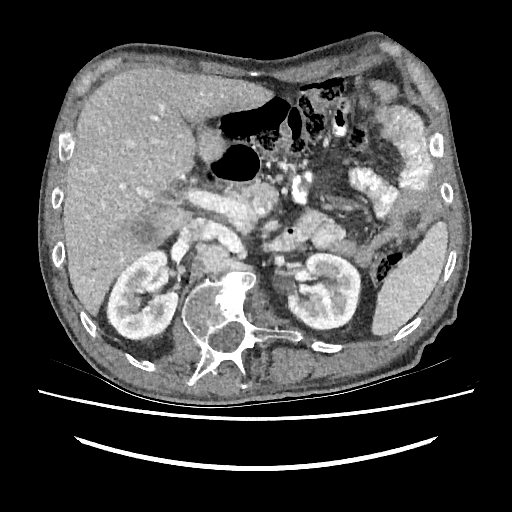 CT scan slice
The liver appears at <bbox>64, 68, 272, 315</bbox>. 2 kidney regions are bounded by <bbox>289, 254, 359, 328</bbox>, <bbox>108, 251, 177, 338</bbox>. The liver lesion is bounded by <bbox>131, 220, 157, 243</bbox>.